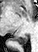

MR, Hippocampus
<segmentation>
  <posterior_hippocampus><bbox>16, 36, 27, 44</bbox></posterior_hippocampus>
</segmentation>